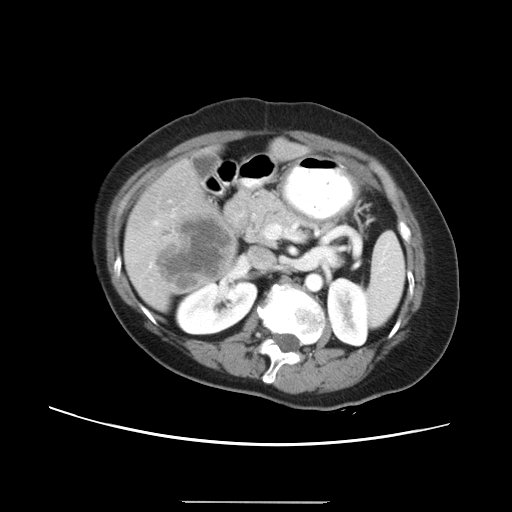 Abdomen | CT image | Image size 512x512
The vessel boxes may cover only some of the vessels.
Liver tumor at x1=157, y1=217, x2=232, y2=286.